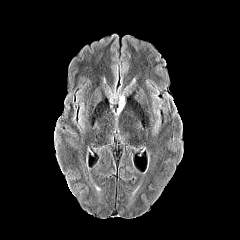
FLAIR MR.
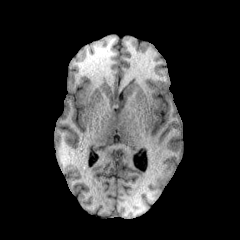
T1-weighted magnetic resonance.
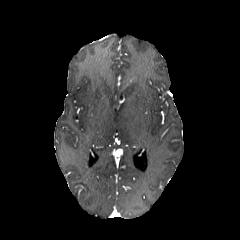
Post-contrast T1-weighted MR image of the same slice.
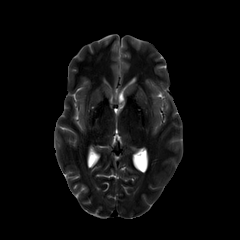
T2-weighted MR image.
Image size 240x240
The edema is located at l=117, t=101, r=125, b=115.